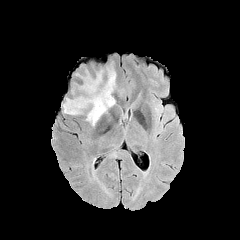
FLAIR MR.
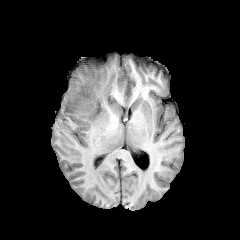
T1-weighted MR.
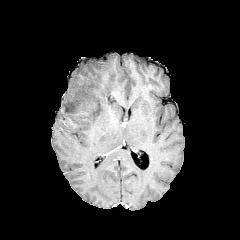
Post-contrast T1-weighted magnetic resonance of the same slice.
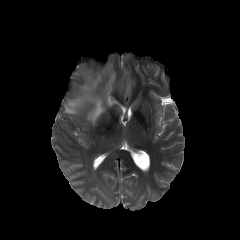
Same slice, T2-weighted MR.
240x240. Brain.
edema: 63, 64, 116, 126